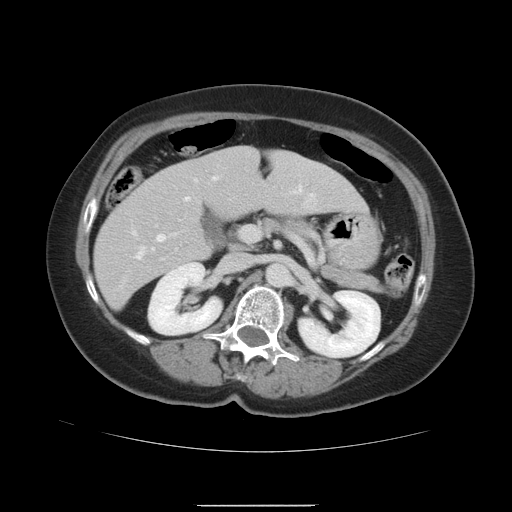 Liver, Computed tomography
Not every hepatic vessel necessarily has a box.
Segmented structures:
• hepatic vessel (principal 15 of 16): left=303, top=193, right=316, bottom=207; left=185, top=197, right=189, bottom=201; left=240, top=224, right=259, bottom=241; left=158, top=234, right=165, bottom=241; left=195, top=179, right=198, bottom=181; left=179, top=243, right=181, bottom=245; left=151, top=247, right=155, bottom=250; left=132, top=230, right=137, bottom=235; left=176, top=248, right=177, bottom=250; left=161, top=258, right=164, bottom=260; left=136, top=247, right=146, bottom=259; left=213, top=176, right=218, bottom=180; left=194, top=263, right=198, bottom=263; left=121, top=281, right=125, bottom=285; left=291, top=187, right=302, bottom=193